Field of view 240 mm wide, 1.00 mm slice spacing | Head
FLAIR MR.
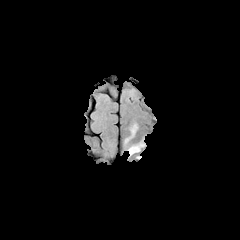
T1-weighted MR image.
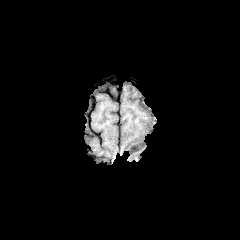
Post-contrast T1-weighted MRI.
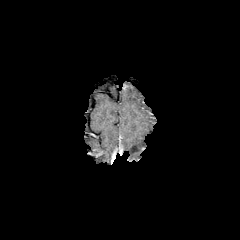
T2-weighted MR image.
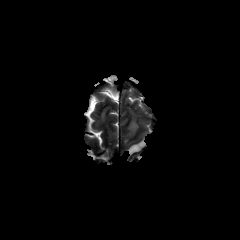
The edema is bounded by left=127, top=140, right=145, bottom=155.